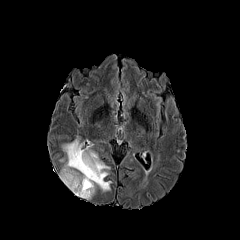
FLAIR MR.
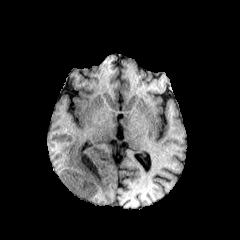
Same slice, T1-weighted magnetic resonance.
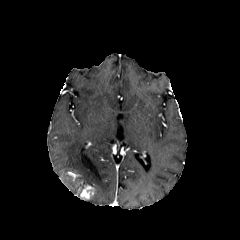
Post-contrast T1-weighted MR image.
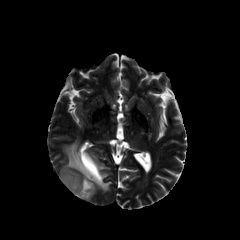
T2-weighted MR image.
The enhancing tumor is bounded by 76 180 95 200. The edema is bounded by 61 136 111 194.